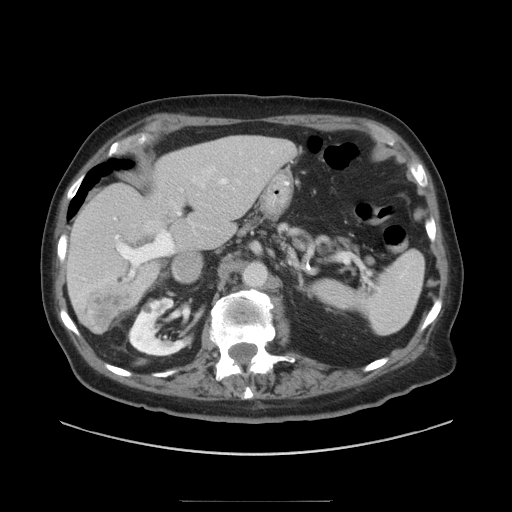

Computed tomography | 512x512 px
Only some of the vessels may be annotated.
<segmentation>
  <hepatic_vessel><bbox>179, 188, 182, 191</bbox>, <bbox>113, 217, 116, 219</bbox>, <bbox>147, 222, 154, 228</bbox>, <bbox>114, 228, 174, 281</bbox>, <bbox>220, 179, 227, 183</bbox>, <bbox>191, 165, 216, 187</bbox>, <bbox>171, 202, 181, 215</bbox></hepatic_vessel>
  <liver_tumor><bbox>81, 283, 132, 328</bbox></liver_tumor>
</segmentation>